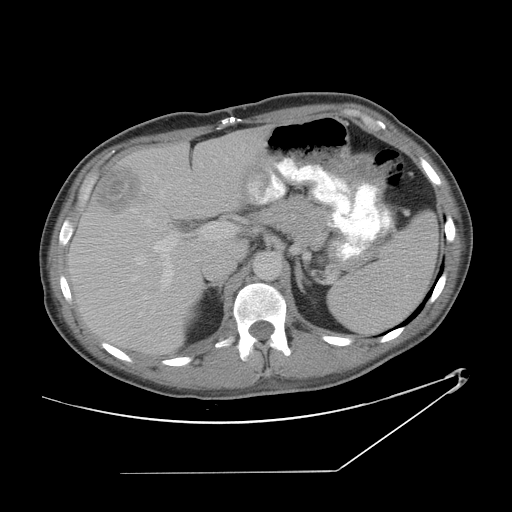

CT scan slice | Abdomen | 512x512 px
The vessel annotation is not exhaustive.
Liver tumor at (94, 163, 144, 214).
Hepatic vessel at (154, 235, 176, 289), (132, 275, 138, 281), (200, 165, 202, 166), (173, 234, 178, 237), (136, 255, 145, 264), (201, 223, 232, 239), (147, 220, 153, 226), (153, 174, 171, 199), (226, 158, 228, 161), (152, 307, 155, 312), (142, 216, 143, 218).